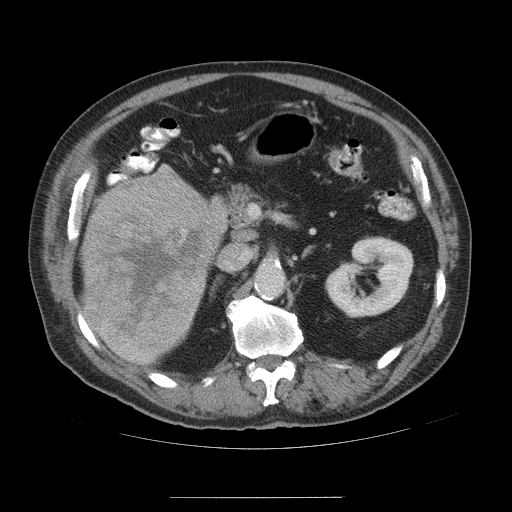
Liver. CT image.
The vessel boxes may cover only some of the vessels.
<segmentation>
  <liver_tumor>83:173:220:348</liver_tumor>
</segmentation>